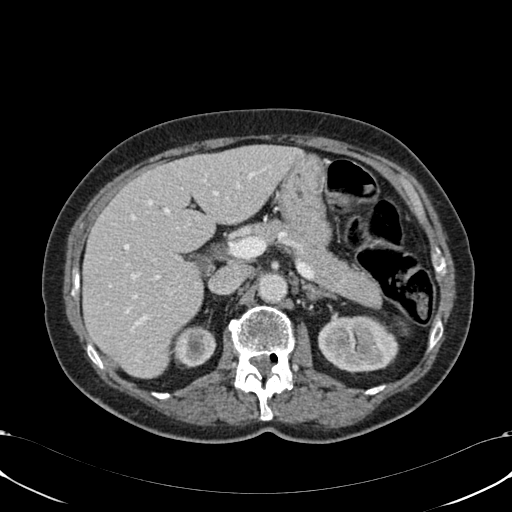

CT slice
{"liver": ["83,145,303,378"], "kidney": ["174,326,215,366", "318,316,397,370"]}